Slice index 96; Head
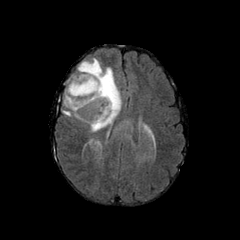
FLAIR magnetic resonance.
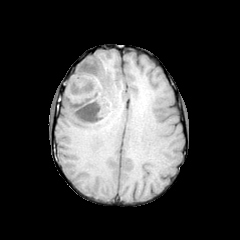
T1-weighted MRI of the same slice.
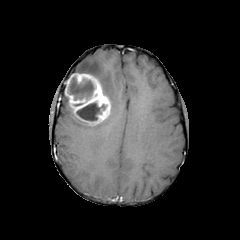
Same slice, post-contrast T1-weighted MRI.
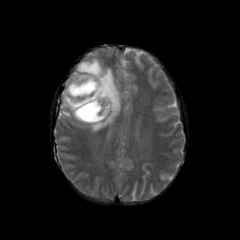
T2-weighted MRI of the same slice.
Segmented structures:
- enhancing tumor: [x1=65, y1=73, x2=110, y2=124]
- edema: [x1=62, y1=96, x2=72, y2=117], [x1=77, y1=58, x2=121, y2=132]
- non-enhancing tumor core: [x1=76, y1=102, x2=106, y2=121], [x1=69, y1=77, x2=94, y2=100]